FLAIR MR image.
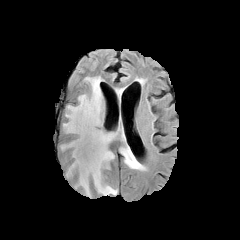
T1-weighted MR.
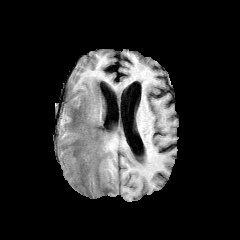
Post-contrast T1-weighted MR image.
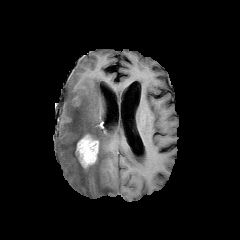
T2-weighted MRI.
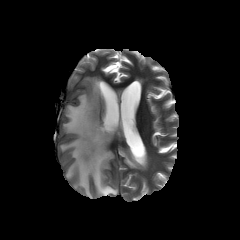
Head, 240x240
edema:
  - box(61, 76, 125, 195)
  - box(119, 146, 137, 168)
enhancing_tumor:
  - box(76, 134, 98, 167)